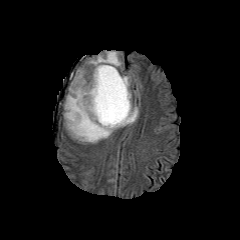
FLAIR magnetic resonance.
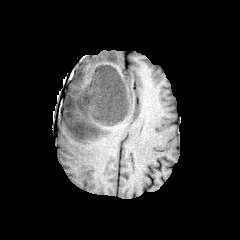
T1-weighted MR image of the same slice.
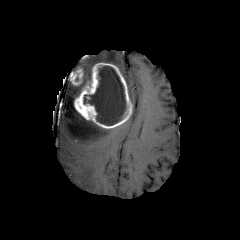
Post-contrast T1-weighted magnetic resonance.
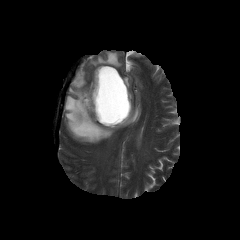
Same slice, T2-weighted MR.
Annotated regions:
* enhancing tumor: box=[71, 62, 132, 128]
* non-enhancing tumor core: box=[89, 66, 127, 125]
* edema: box=[82, 50, 123, 82]; box=[64, 75, 138, 143]